Image size 240x240. Slice 95/155. Head.
FLAIR MRI.
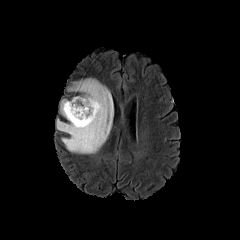
T1-weighted MR image.
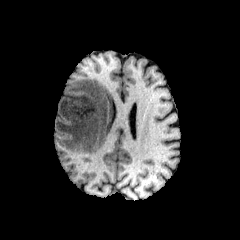
Post-contrast T1-weighted MRI.
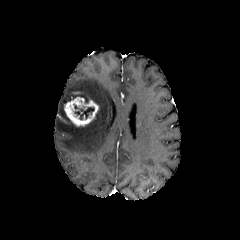
T2-weighted MR image.
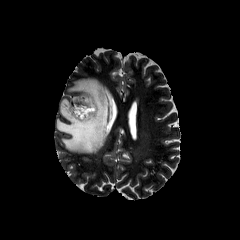
The non-enhancing tumor core lies within x1=79 y1=107 x2=93 y2=119. 2 edema regions are bounded by x1=56 y1=78 x2=113 y2=154, x1=59 y1=99 x2=68 y2=117. The enhancing tumor is located at x1=63 y1=96 x2=98 y2=126.